Abdomen. Slice 156/212. 512x512. CT. 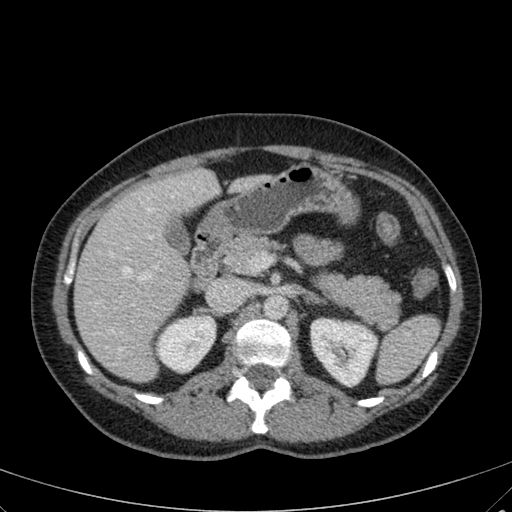

liver:
  - box=[228, 175, 278, 194]
  - box=[74, 167, 221, 380]
kidney:
  - box=[158, 316, 214, 371]
  - box=[311, 319, 376, 384]